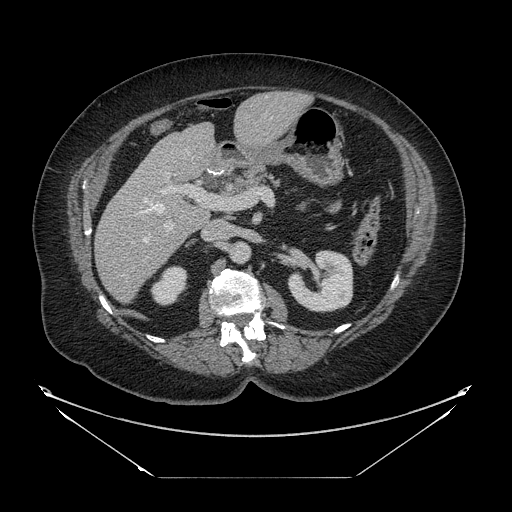 512x512, CT scan slice
{"pancreas": ["box(245, 167, 273, 186)"]}